FLAIR MRI.
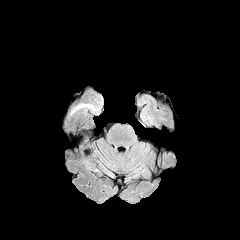
T1-weighted MRI.
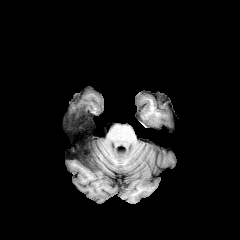
Post-contrast T1-weighted MR image.
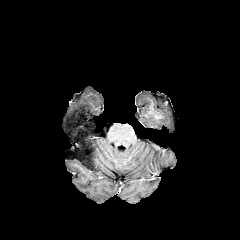
T2-weighted magnetic resonance.
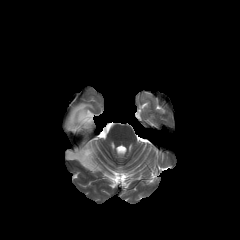
240x240 px | Head
The edema lies within {"x1": 69, "y1": 102, "x2": 100, "y2": 116}. 2 non-enhancing tumor core regions are located at {"x1": 76, "y1": 142, "x2": 93, "y2": 167}, {"x1": 70, "y1": 106, "x2": 90, "y2": 124}.